FLAIR MR.
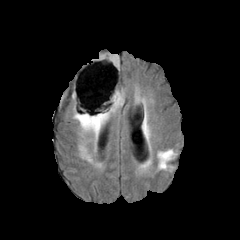
T1-weighted magnetic resonance.
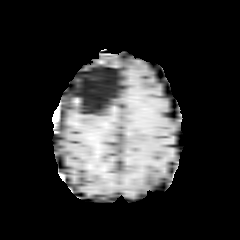
Post-contrast T1-weighted MRI.
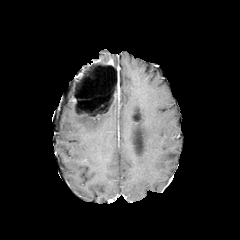
T2-weighted magnetic resonance.
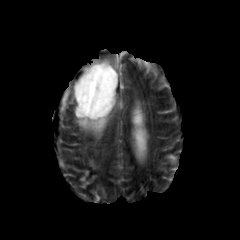
{
  "edema": [
    "[141,110,150,141]",
    "[158,150,173,169]",
    "[134,93,147,107]",
    "[119,84,124,107]",
    "[79,145,93,161]",
    "[73,106,121,145]"
  ],
  "non-enhancing_tumor_core": [
    "[75,82,121,116]"
  ]
}